Image width 395 mm; Slice index 47; CT

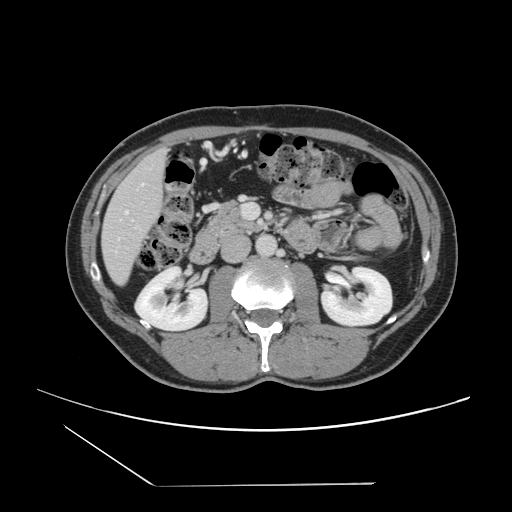
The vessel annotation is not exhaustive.
The hepatic vessel lies within 136,226,138,227.